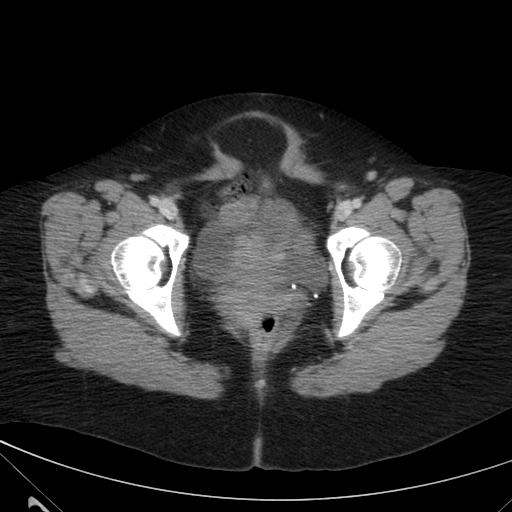
Computed tomography
* urinary bladder: (x1=195, y1=194, x2=309, y2=275)